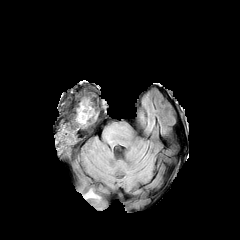
FLAIR MR image.
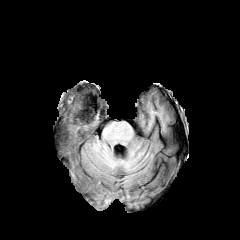
T1-weighted magnetic resonance.
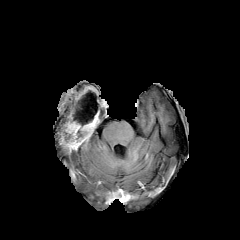
Post-contrast T1-weighted MR.
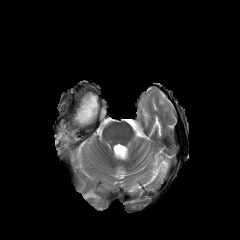
T2-weighted MR image of the same slice.
Brain
Segmented structures:
- enhancing tumor: bbox(59, 129, 77, 147)
- edema: bbox(83, 188, 100, 200)
- non-enhancing tumor core: bbox(77, 102, 94, 123); bbox(60, 122, 78, 139); bbox(62, 117, 97, 155)